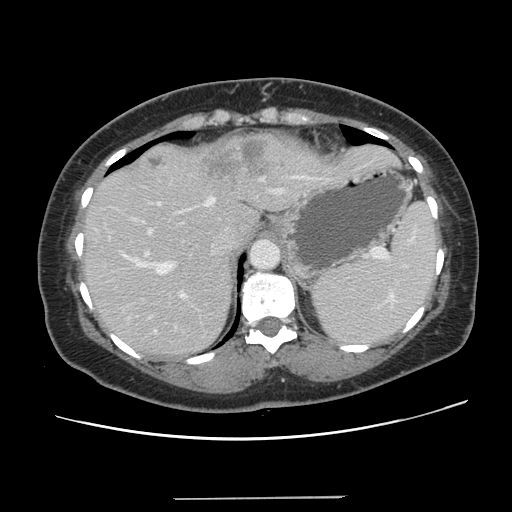 CT image; Image size 512x512
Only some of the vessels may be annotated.
2 liver tumor regions appear at box=[203, 137, 268, 181]; box=[151, 157, 163, 167]. 12 hepatic vessel regions appear at box=[133, 218, 137, 220]; box=[154, 330, 156, 332]; box=[273, 189, 282, 192]; box=[145, 252, 148, 255]; box=[141, 220, 144, 222]; box=[205, 197, 214, 205]; box=[122, 254, 129, 258]; box=[148, 229, 151, 233]; box=[157, 202, 160, 205]; box=[133, 259, 173, 273]; box=[180, 293, 186, 298]; box=[261, 178, 264, 181].